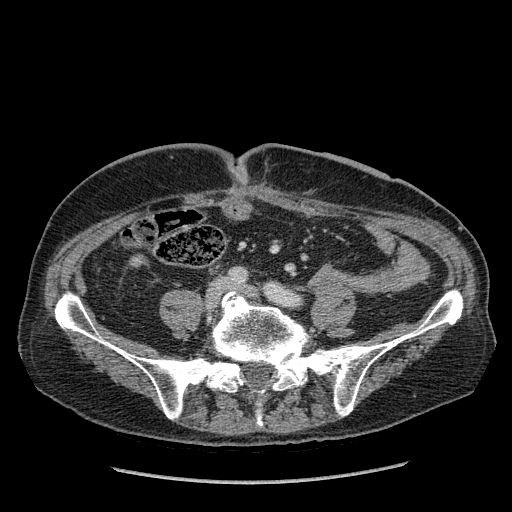 Abdomen, CT image
Segmented structures:
• kidney: box(131, 258, 141, 265)